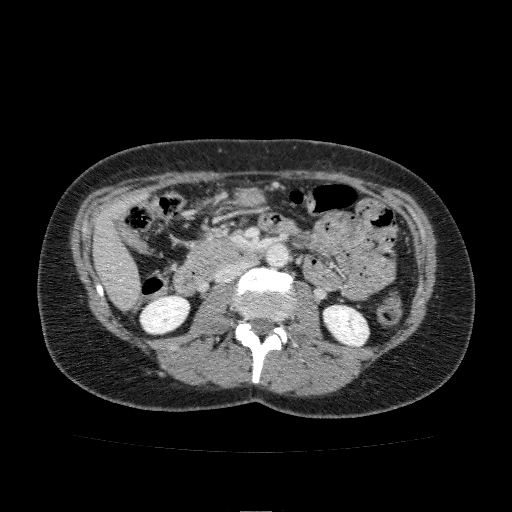
Abdomen; CT slice
Kidney = 323:305:368:346, 140:296:189:333.
Liver = 93:192:147:308.